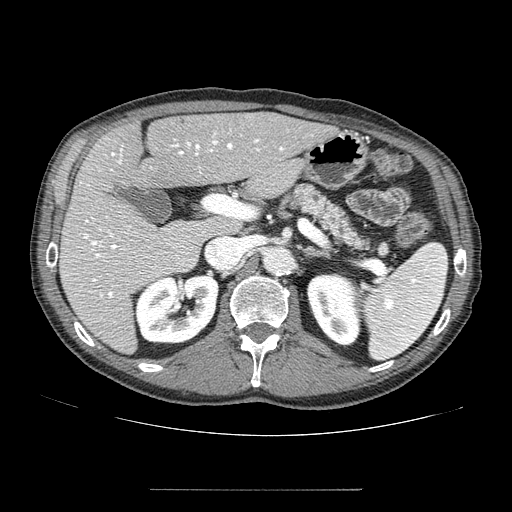
CT, 512x512

<segmentation>
  <pancreas>[288,184,370,250]</pancreas>
</segmentation>